FLAIR magnetic resonance.
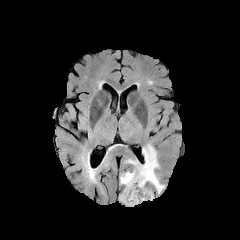
T1-weighted MR.
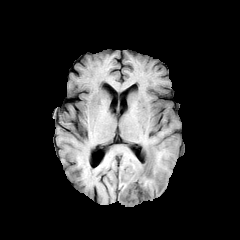
Post-contrast T1-weighted MR image.
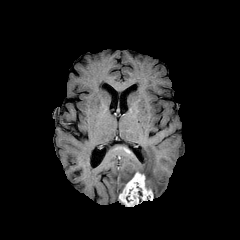
T2-weighted MRI.
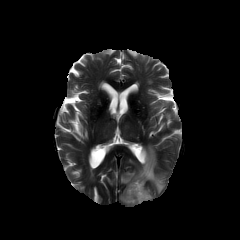
Head
Edema: 120, 144, 164, 194.
Enhancing tumor: 119, 172, 153, 206.